CT image. Image size 512x512. Abdomen.

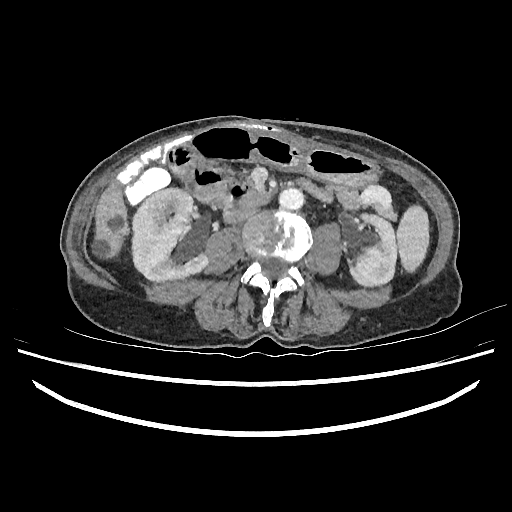 <segmentation>
  <liver>box=[95, 183, 126, 258]</liver>
  <kidney>box=[132, 189, 208, 281]; box=[350, 214, 396, 285]</kidney>
  <focal_liver_lesion>box=[111, 216, 122, 228]; box=[94, 240, 107, 258]</focal_liver_lesion>
</segmentation>